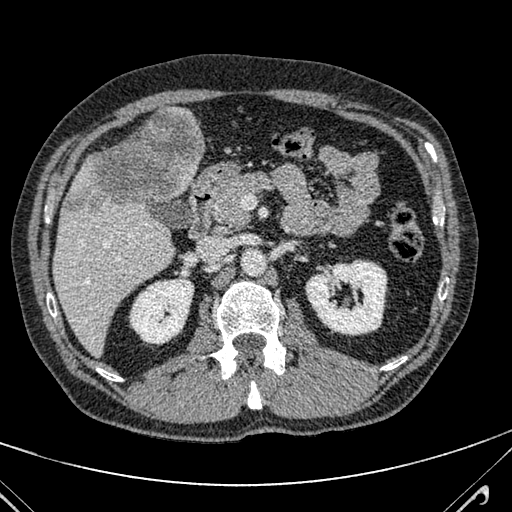 CT slice; Abdomen
<segmentation>
  <liver_lesion>[64, 109, 200, 211]</liver_lesion>
  <liver>[171, 159, 198, 195], [52, 199, 173, 354], [70, 157, 94, 194]</liver>
</segmentation>